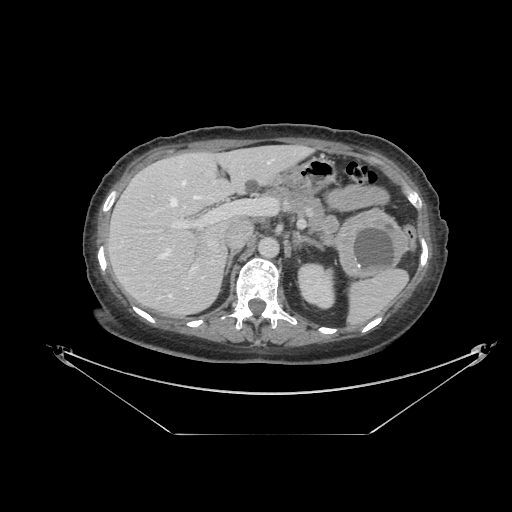

CT image, 512x512
Pancreatic tumor: region(337, 208, 406, 277).
Pancreas: region(262, 187, 342, 253).